Image size 240x240; Slice 62 of 155
FLAIR magnetic resonance.
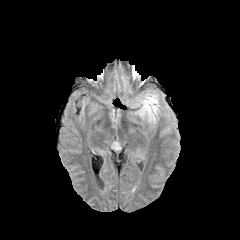
T1-weighted MR.
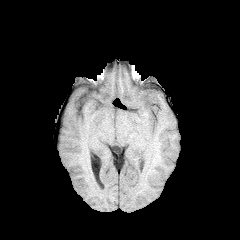
Post-contrast T1-weighted MRI.
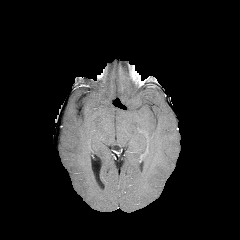
T2-weighted MRI.
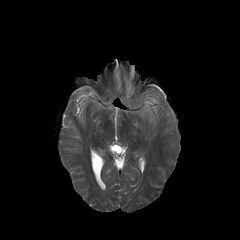
edema: bbox=[135, 90, 158, 124]